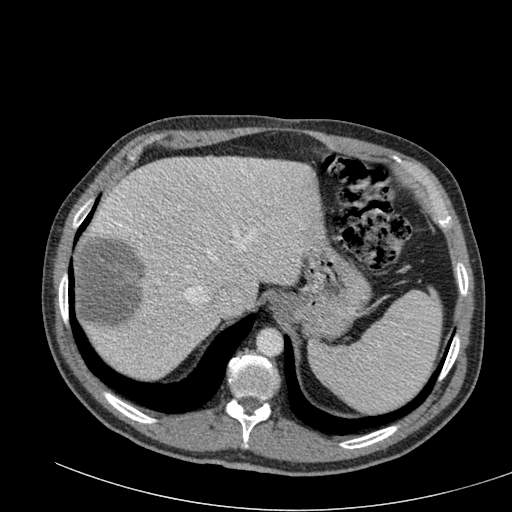
Computed tomography; Liver

The focal liver lesion is bounded by box(73, 238, 147, 327). The liver appears at box(81, 156, 322, 378).